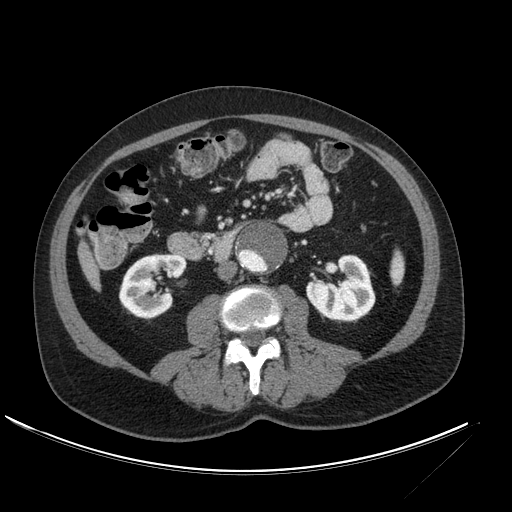
CT image

Liver = 77, 238, 100, 291.
Kidney = 120, 255, 185, 317; 307, 256, 374, 320.